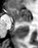 Medial temporal lobe; 38x48; MRI

Anterior hippocampus: <bbox>8, 7, 31, 21</bbox>.